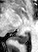

Medial temporal lobe, MRI slice
<segmentation>
  <posterior_hippocampus>{"x1": 16, "y1": 34, "x2": 28, "y2": 43}</posterior_hippocampus>
</segmentation>